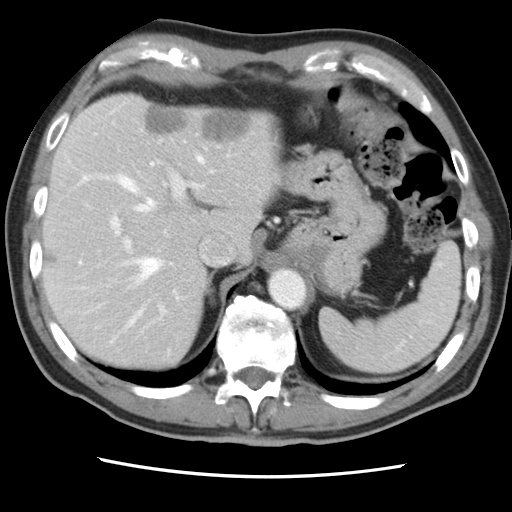
CT image
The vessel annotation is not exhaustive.
Most prominent 15 of 20 hepatic vessel regions = [160, 307, 165, 316], [119, 177, 137, 191], [192, 183, 200, 187], [112, 218, 120, 234], [198, 156, 203, 162], [164, 230, 166, 232], [152, 161, 159, 164], [173, 290, 178, 298], [210, 170, 212, 172], [125, 238, 130, 249], [138, 199, 154, 210], [128, 311, 142, 325], [81, 176, 87, 182], [138, 258, 161, 280], [177, 181, 186, 194].
Liver tumor = [203, 111, 250, 141], [145, 106, 186, 133].